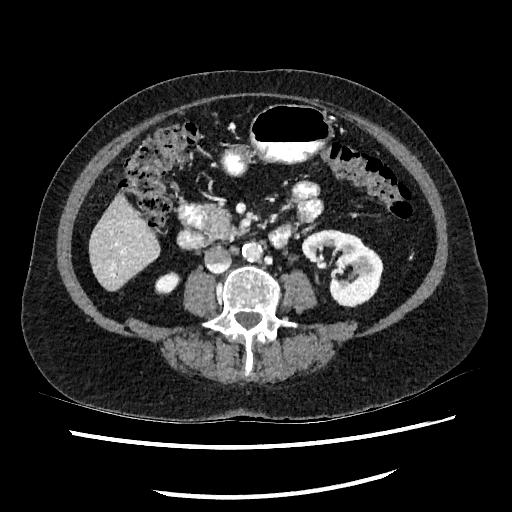 512x512 px. Computed tomography. 2 kidney regions are located at left=303, top=231, right=381, bottom=305; left=157, top=275, right=177, bottom=291. The liver is bounded by left=89, top=194, right=158, bottom=289.